MR image
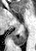 * posterior hippocampus: left=13, top=32, right=26, bottom=45